512x512 px; CT slice

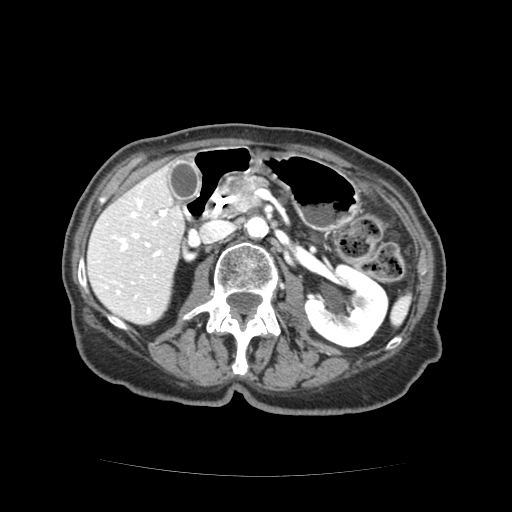 Pancreas = 222,176,267,212.
Pancreatic tumor = 229,178,251,204.